Field of view 240x240 mm | 240x240 | Slice index 57
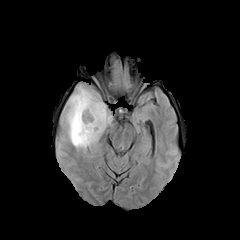
FLAIR MR.
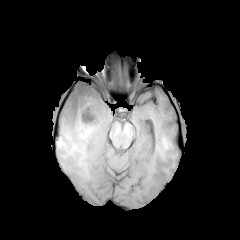
T1-weighted magnetic resonance.
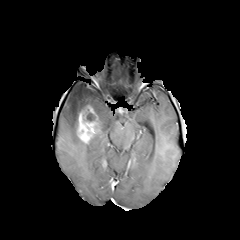
Post-contrast T1-weighted MR image.
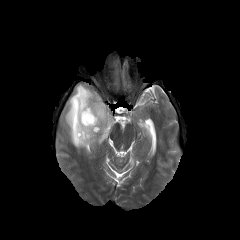
T2-weighted MR.
The enhancing tumor appears at {"x1": 77, "y1": 112, "x2": 101, "y2": 144}. 2 edema regions are located at {"x1": 56, "y1": 143, "x2": 64, "y2": 159}, {"x1": 61, "y1": 84, "x2": 112, "y2": 153}. The non-enhancing tumor core appears at {"x1": 81, "y1": 106, "x2": 97, "y2": 121}.